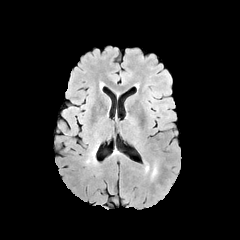
FLAIR MR.
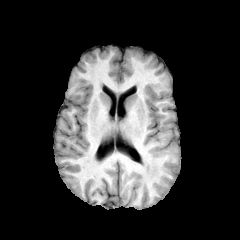
T1-weighted magnetic resonance.
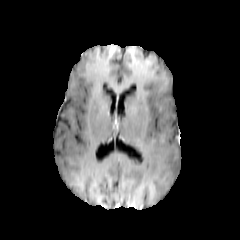
Same slice, post-contrast T1-weighted MRI.
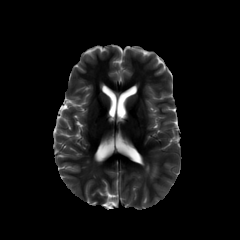
T2-weighted magnetic resonance.
Head
Segmented structures:
* edema: [151, 164, 157, 178]